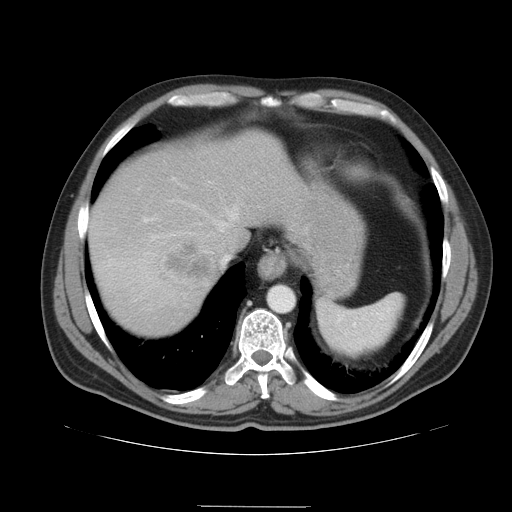 Image size 512x512 | CT scan slice
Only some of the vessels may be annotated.
<segmentation>
  <liver_tumor>x1=157, y1=231, x2=218, y2=291</liver_tumor>
  <hepatic_vessel>x1=172, y1=178, x2=175, y2=181; x1=221, y1=255, x2=228, y2=264; x1=143, y1=218, x2=154, y2=222; x1=207, y1=206, x2=238, y2=233</hepatic_vessel>
</segmentation>